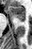 Medial temporal lobe; Image size 32x49; MR image

Segmented structures:
• anterior hippocampus: bbox(8, 6, 25, 21)